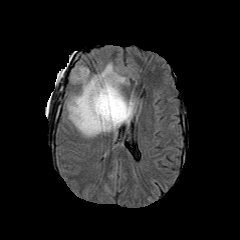
FLAIR magnetic resonance.
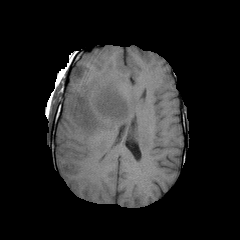
T1-weighted magnetic resonance.
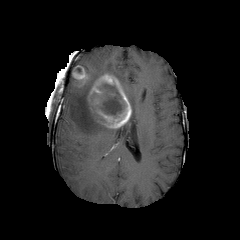
Post-contrast T1-weighted MR image of the same slice.
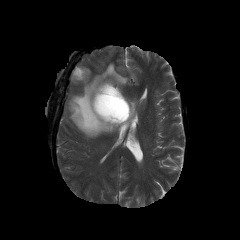
T2-weighted magnetic resonance.
Head.
Enhancing tumor — (left=72, top=65, right=87, bottom=86), (left=87, top=74, right=131, bottom=127).
Non-enhancing tumor core — (left=100, top=82, right=120, bottom=96), (left=98, top=94, right=124, bottom=116).
Edema — (left=67, top=62, right=129, bottom=137), (left=126, top=92, right=136, bottom=126).